Computed tomography. Abdomen.
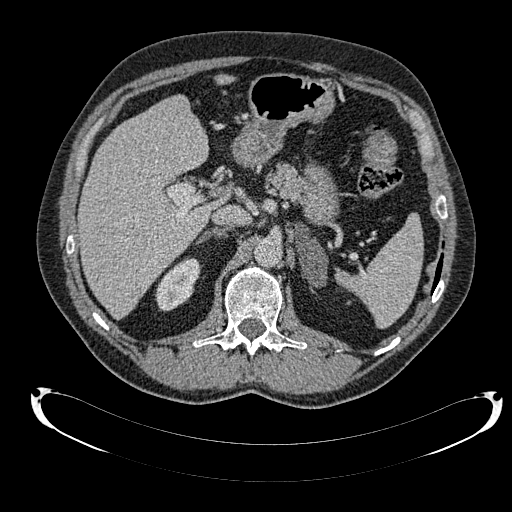

liver:
  - 217, 76, 231, 83
  - 78, 96, 226, 316
kidney:
  - 156, 259, 199, 310